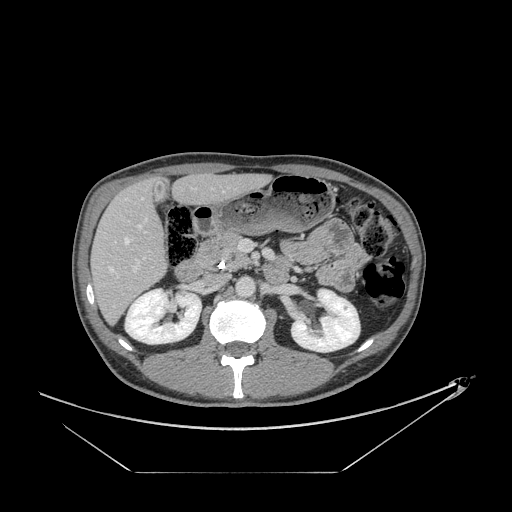 Computed tomography.
Findings:
- pancreas: l=198, t=236, r=235, b=260
- pancreatic tumor: l=221, t=238, r=238, b=256